Abdomen. Slice 63 of 141. 512x512 px. CT image.
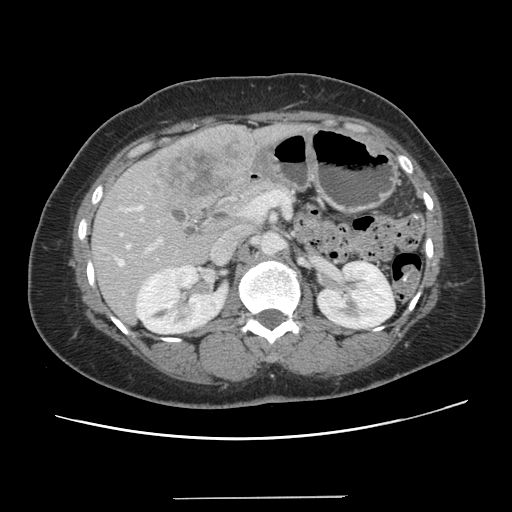

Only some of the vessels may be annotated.
hepatic_vessel:
  - left=141, top=218, right=142, bottom=220
  - left=120, top=233, right=122, bottom=235
  - left=147, top=244, right=156, bottom=251
  - left=121, top=206, right=142, bottom=211
  - left=126, top=244, right=130, bottom=248
  - left=115, top=258, right=123, bottom=265
  - left=157, top=238, right=161, bottom=242
liver_tumor:
  - left=150, top=138, right=246, bottom=201